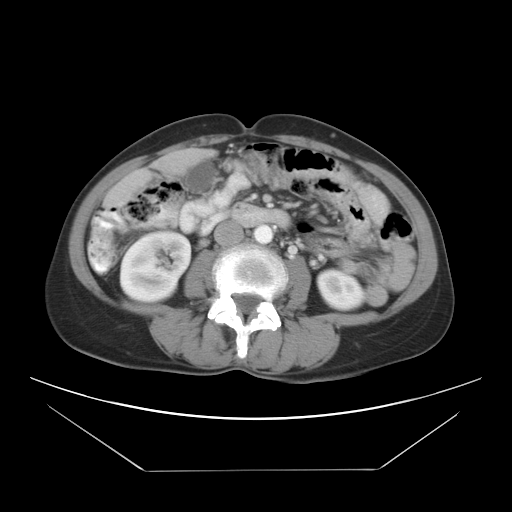
Computed tomography, Abdomen

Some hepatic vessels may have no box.
Hepatic vessel — <bbox>127, 192, 129, 194</bbox>, <bbox>117, 199, 120, 203</bbox>, <bbox>108, 195, 116, 199</bbox>.